CT slice | Slice 47 of 107
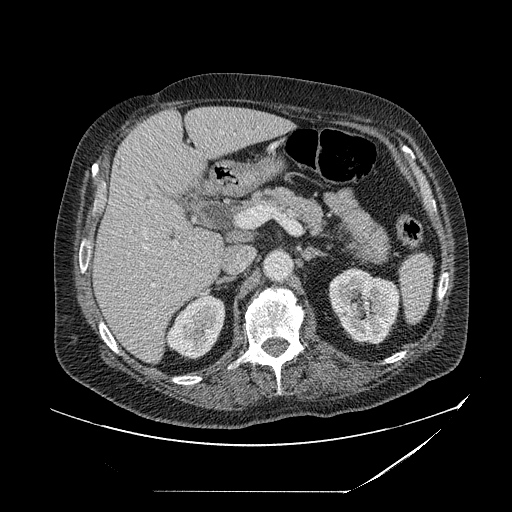 The pancreas is at 237 187 326 234.